Field of view 330 mm wide, 2.50 mm slice spacing | Slice 16 of 92 | CT scan slice 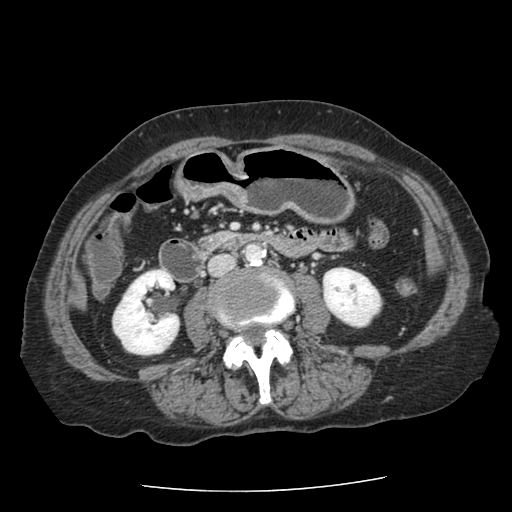
<segmentation>
  <pancreas>200:233:227:247</pancreas>
</segmentation>